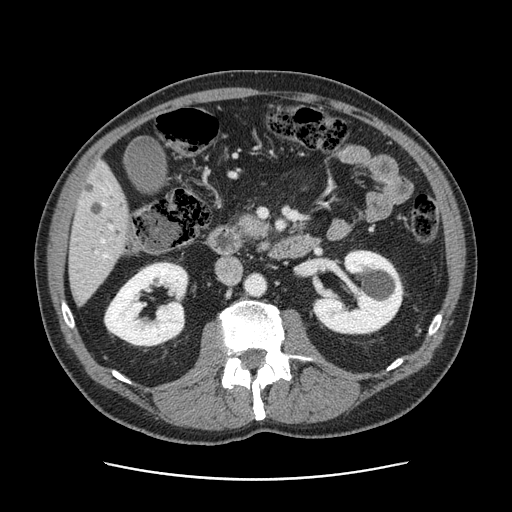

CT scan slice

Annotated regions:
* pancreas: (236,213,270,239)